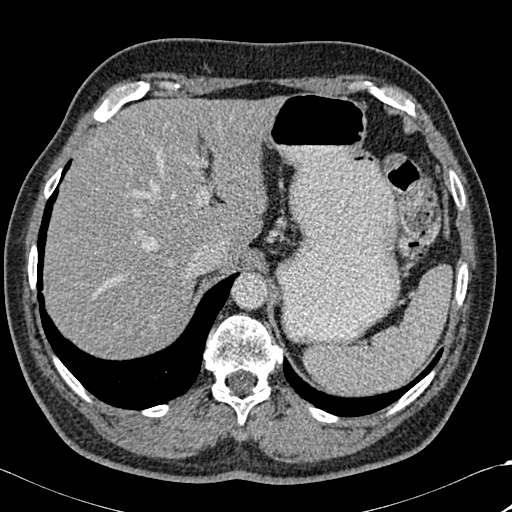 CT slice
bone:
  - 390,372,433,412
  - 370,87,414,115
  - 143,405,168,416
  - 310,408,337,422
  - 28,246,37,288
  - 94,82,149,121
  - 450,171,464,207
  - 54,358,88,400
  - 456,264,467,304
  - 204,315,282,424
  - 44,170,60,197
lung:
  - 60,160,70,182
  - 283,349,442,416
  - 37,185,238,409
liver:
  - 44,98,276,358